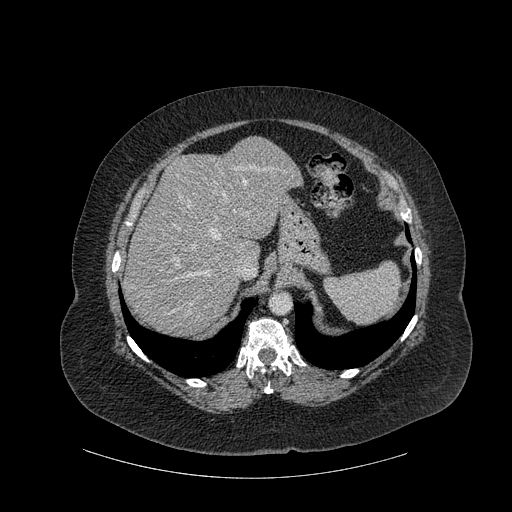

CT image; Image size 512x512
Lung = rect(294, 257, 416, 369); rect(120, 296, 256, 377).
Liver = rect(125, 137, 299, 336).
Bone = rect(264, 384, 272, 393); rect(187, 379, 205, 386); rect(127, 336, 148, 361); rect(401, 209, 411, 221); rect(401, 315, 417, 340); rect(112, 252, 120, 271); rect(341, 369, 358, 377); rect(237, 319, 305, 377); rect(415, 248, 421, 263).